FLAIR magnetic resonance.
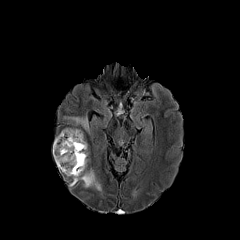
T1-weighted magnetic resonance.
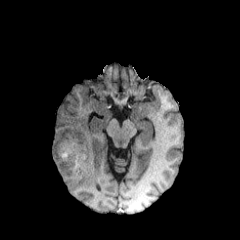
Post-contrast T1-weighted MR image.
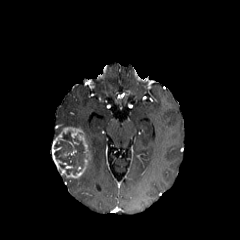
T2-weighted magnetic resonance.
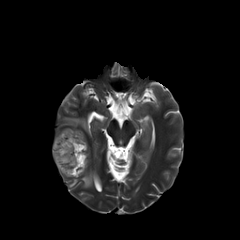
Edema at (82, 169, 102, 193), (63, 116, 90, 134).
Non-enhancing tumor core at (53, 131, 88, 175).
Enhancing tumor at (57, 128, 90, 177), (52, 137, 59, 168).